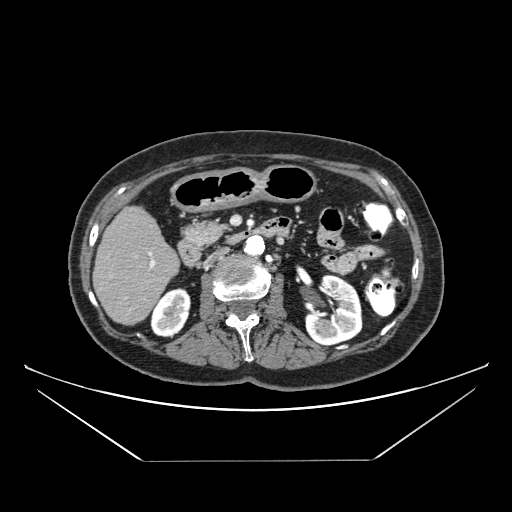 CT image
The pancreas is located at <bbox>179, 215, 233, 251</bbox>.